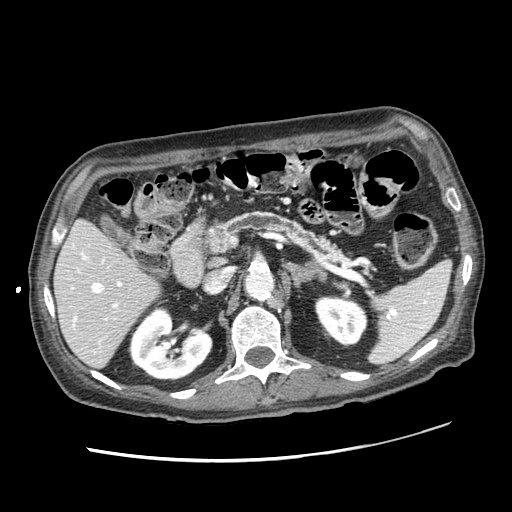
Computed tomography, 512x512
<segmentation>
  <pancreatic_tumor>left=210, top=229, right=226, bottom=250</pancreatic_tumor>
  <pancreas>left=216, top=213, right=344, bottom=263</pancreas>
</segmentation>